CT slice 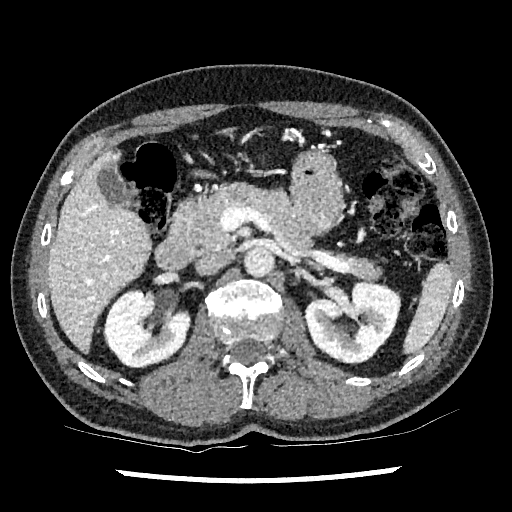

Kidney: (x1=306, y1=283, x2=399, y2=362), (x1=105, y1=292, x2=188, y2=366).
Liver: (x1=217, y1=127, x2=237, y2=135), (x1=48, y1=149, x2=151, y2=353).